CT. Slice 132 of 247.

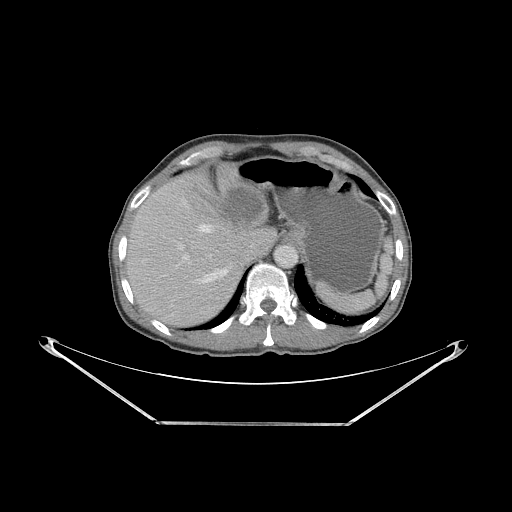

Bone: bounding box left=152, top=320, right=170, bottom=334; left=240, top=264, right=296, bottom=324; left=211, top=317, right=233, bottom=332; left=131, top=187, right=148, bottom=207; left=264, top=325, right=273, bottom=345; left=377, top=192, right=395, bottom=213; left=122, top=279, right=132, bottom=302; left=396, top=240, right=402, bottom=259; left=119, top=236, right=126, bottom=260; left=391, top=280, right=400, bottom=299; left=306, top=314, right=325, bottom=328; left=360, top=317, right=378, bottom=332.
Lung: bounding box left=360, top=186, right=372, bottom=196; left=207, top=282, right=242, bottom=327; left=294, top=268, right=373, bottom=326.
Liver lesion: bounding box left=222, top=188, right=262, bottom=225.
Liver: bounding box left=127, top=162, right=276, bottom=327.